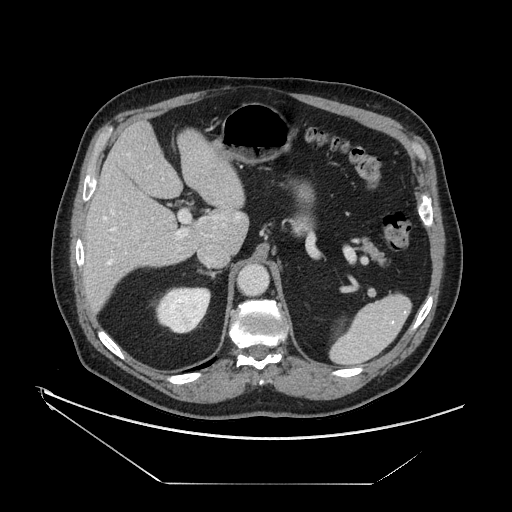 CT scan slice. 512x512 px.
Pancreas: bounding box (360, 237, 385, 263).